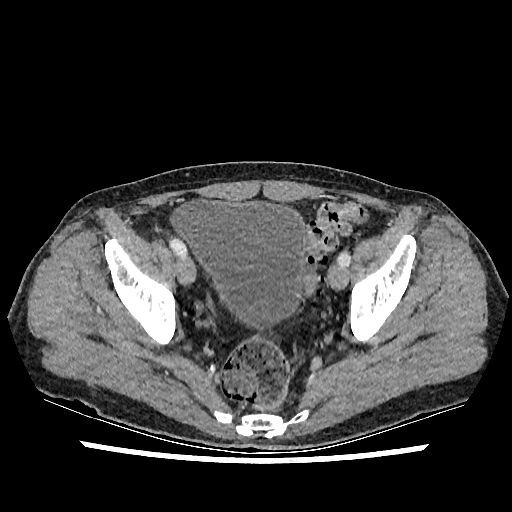
Computed tomography, Pelvis

The urinary bladder lies within {"x1": 177, "y1": 199, "x2": 312, "y2": 331}.